Field of view 436 mm wide, 2.50 mm slice spacing | CT | Slice index 42 | Abdomen

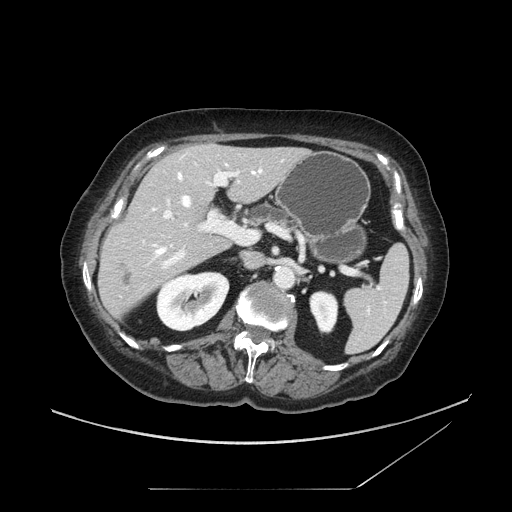
The pancreas is located at [249,206,295,227].